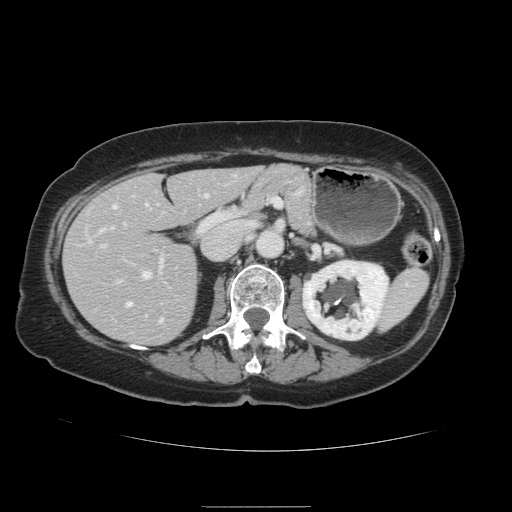
CT scan slice, Abdomen, 512x512 px

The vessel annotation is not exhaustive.
Hepatic vessel at <bbox>203, 194, 207, 197</bbox>, <bbox>98, 229, 103, 232</bbox>, <bbox>109, 227, 112, 229</bbox>, <bbox>87, 237, 91, 242</bbox>, <bbox>116, 281, 119, 282</bbox>, <bbox>99, 245, 103, 247</bbox>, <bbox>145, 204, 146, 205</bbox>, <bbox>126, 302, 130, 306</bbox>, <bbox>141, 271, 149, 278</bbox>, <bbox>159, 319, 161, 322</bbox>, <bbox>112, 205, 116, 208</bbox>, <bbox>159, 259, 161, 271</bbox>.